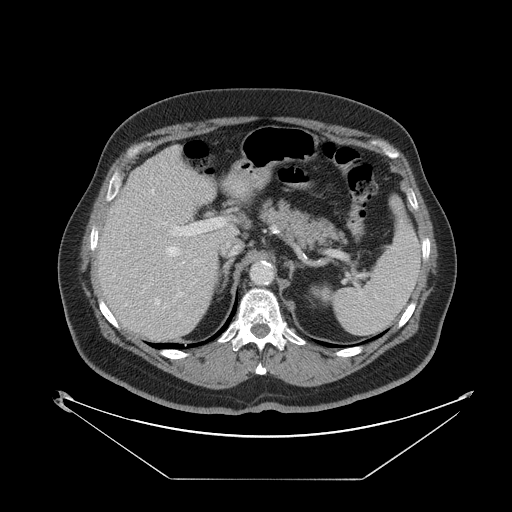 Computed tomography
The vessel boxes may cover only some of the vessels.
Annotated regions:
* hepatic vessel: {"x1": 152, "y1": 190, "x2": 153, "y2": 193}, {"x1": 178, "y1": 292, "x2": 183, "y2": 296}, {"x1": 195, "y1": 279, "x2": 197, "y2": 281}, {"x1": 155, "y1": 298, "x2": 160, "y2": 304}, {"x1": 172, "y1": 218, "x2": 224, "y2": 237}, {"x1": 168, "y1": 247, "x2": 180, "y2": 256}, {"x1": 182, "y1": 261, "x2": 184, "y2": 263}